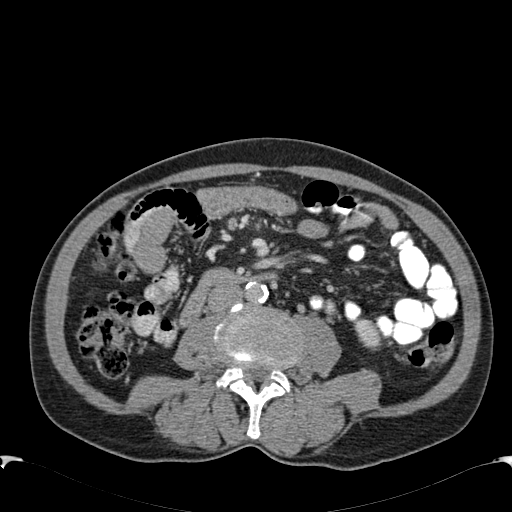

512x512, CT scan slice, Abdomen
kidney: [x1=353, y1=317, x2=381, y2=346]